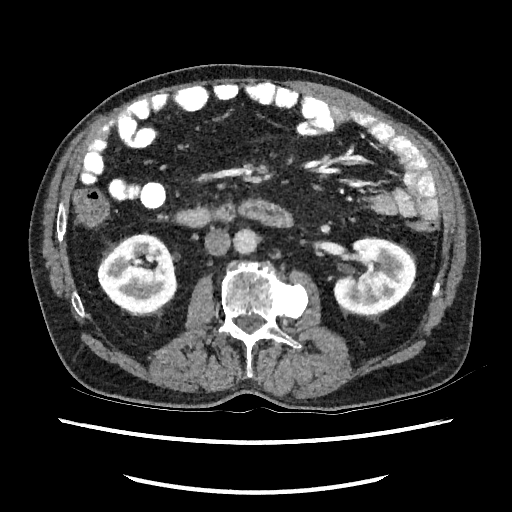

CT scan slice. kidney:
  - 98, 233, 176, 315
  - 334, 237, 415, 315